MRI slice
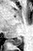
posterior hippocampus: (9,38,22,45)